FLAIR MR image.
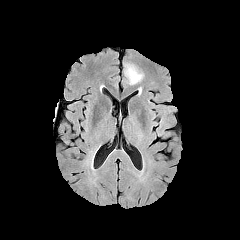
T1-weighted MR.
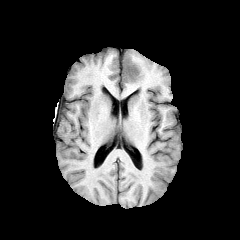
Post-contrast T1-weighted MR.
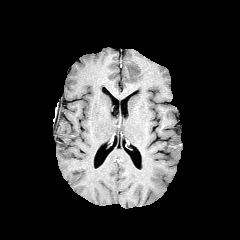
T2-weighted MR image.
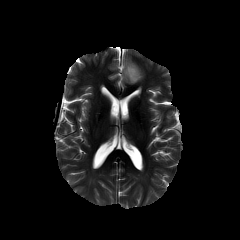
Head
<segmentation>
  <edema>left=123, top=61, right=143, bottom=84</edema>
</segmentation>